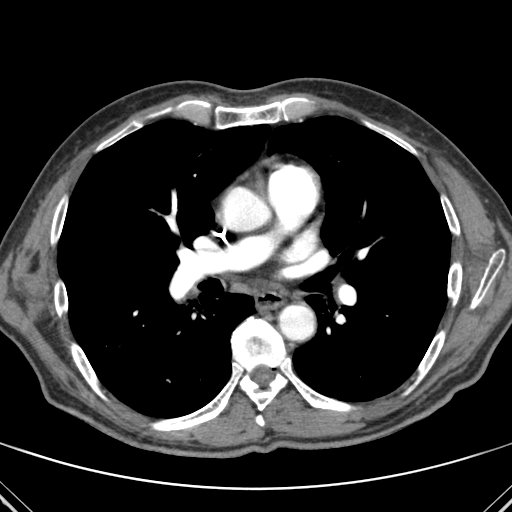

Chest. Image size 512x512. CT slice.
Bone at 169,277,187,299; 365,122,416,153; 51,196,67,244; 151,317,355,430; 256,415,264,425; 71,343,105,398; 447,262,461,305; 54,283,67,316; 96,121,141,150; 470,253,502,308; 441,195,459,235; 180,100,211,111; 213,97,306,128; 415,331,444,384.
Lung at 57,116,450,417.